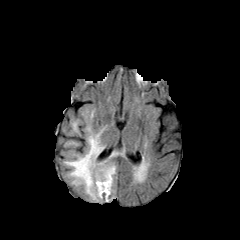
FLAIR magnetic resonance.
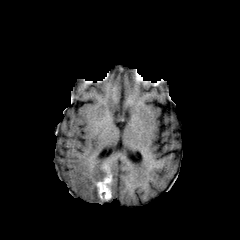
Same slice, T1-weighted MRI.
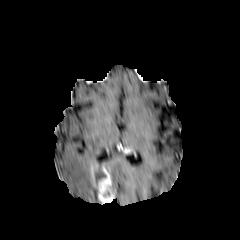
Same slice, post-contrast T1-weighted MR image.
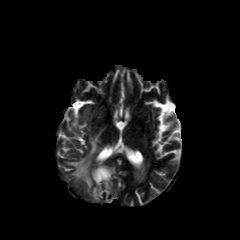
T2-weighted magnetic resonance of the same slice.
240x240
Findings:
- non-enhancing tumor core: {"x1": 93, "y1": 186, "x2": 97, "y2": 199}, {"x1": 94, "y1": 170, "x2": 104, "y2": 185}
- enhancing tumor: {"x1": 91, "y1": 164, "x2": 111, "y2": 201}
- edema: {"x1": 64, "y1": 129, "x2": 104, "y2": 201}, {"x1": 71, "y1": 121, "x2": 78, "y2": 132}, {"x1": 97, "y1": 160, "x2": 115, "y2": 186}